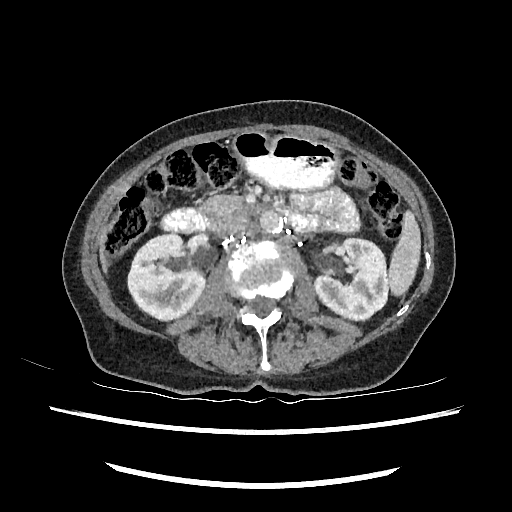

CT slice
Kidney = 128, 235, 204, 319; 315, 239, 387, 319.
Liver = 100, 234, 106, 267.